Computed tomography
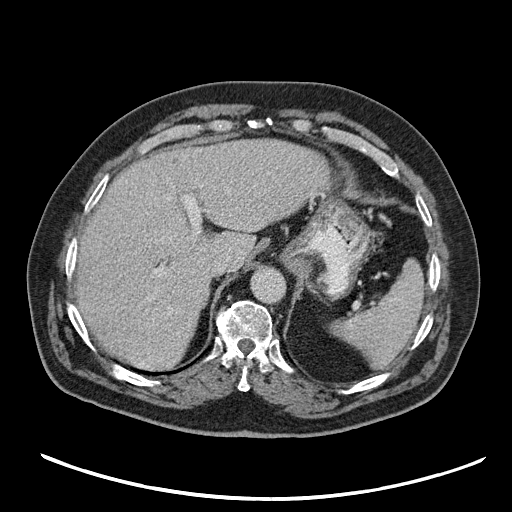

Spleen — [x1=334, y1=263, x2=423, y2=367].